240x240 px, Slice index 42
FLAIR MR image.
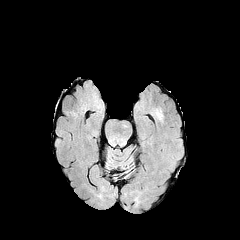
T1-weighted MRI.
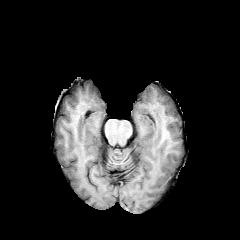
Post-contrast T1-weighted MRI.
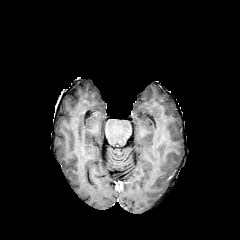
T2-weighted MRI.
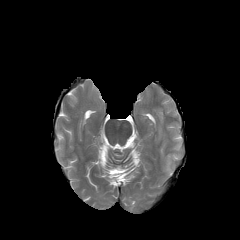
The edema lies within l=153, t=109, r=162, b=122.